Slice 96/155 | 240x240 | Field of view 240 mm wide, 1.00 mm slice spacing
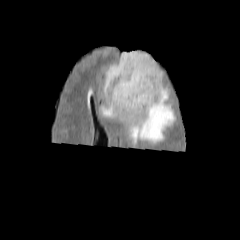
FLAIR MR image.
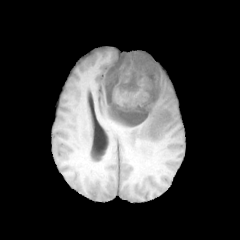
T1-weighted MRI of the same slice.
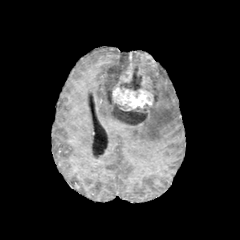
Same slice, post-contrast T1-weighted MR.
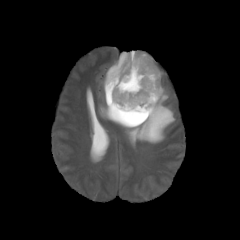
T2-weighted MR image.
Findings:
- non-enhancing tumor core: box=[104, 89, 151, 125]; box=[104, 51, 162, 104]
- edema: box=[99, 84, 174, 147]; box=[154, 61, 163, 79]
- enhancing tumor: box=[112, 63, 154, 111]